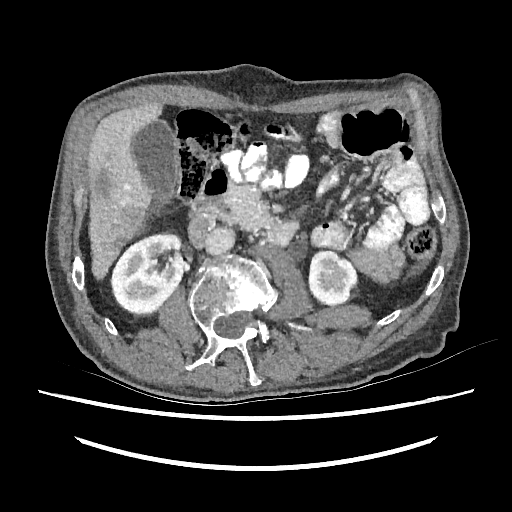
Liver, CT slice

liver: bbox(88, 103, 161, 279) | kidney: bbox(112, 235, 185, 312); bbox(309, 251, 356, 304) | focal liver lesion: bbox(102, 236, 127, 251); bbox(121, 205, 143, 231); bbox(95, 170, 111, 199)